CT slice. 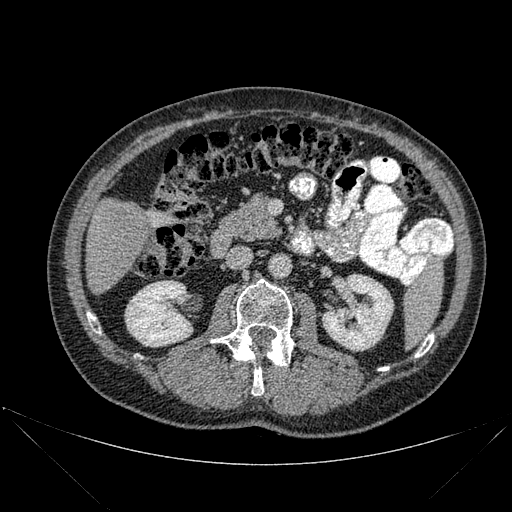 Bone: (x1=211, y1=279, x2=294, y2=365), (x1=252, y1=367, x2=263, y2=395), (x1=87, y1=312, x2=94, y2=327), (x1=415, y1=334, x2=433, y2=357).
Liver: (x1=86, y1=198, x2=148, y2=293).
Kidney: (x1=322, y1=274, x2=393, y2=350), (x1=125, y1=281, x2=192, y2=346).